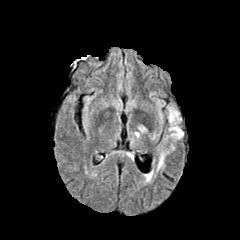
FLAIR MRI.
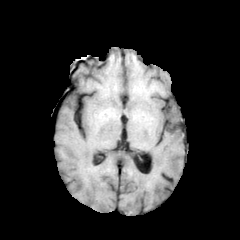
T1-weighted MR.
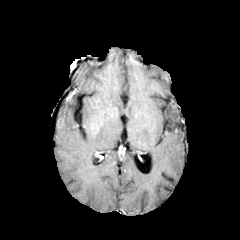
Post-contrast T1-weighted MR image.
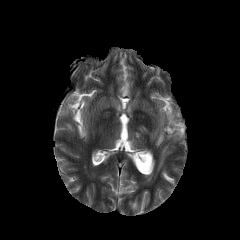
Same slice, T2-weighted magnetic resonance.
Brain
{"edema": ["(left=158, top=150, right=166, bottom=167)", "(left=166, top=105, right=183, bottom=140)"]}